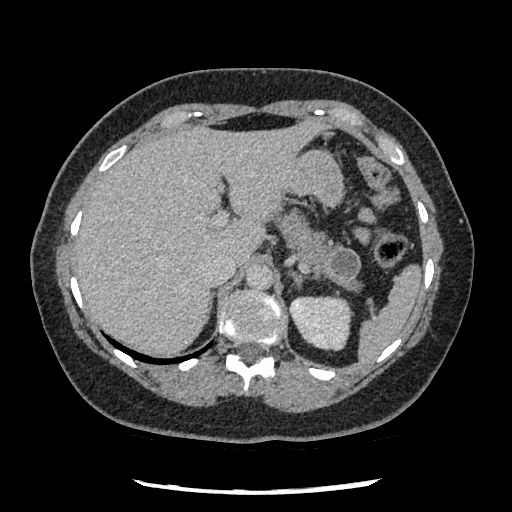 CT
Pancreas: bbox(277, 207, 360, 287).
Pancreatic tumor: bbox(326, 248, 361, 280).